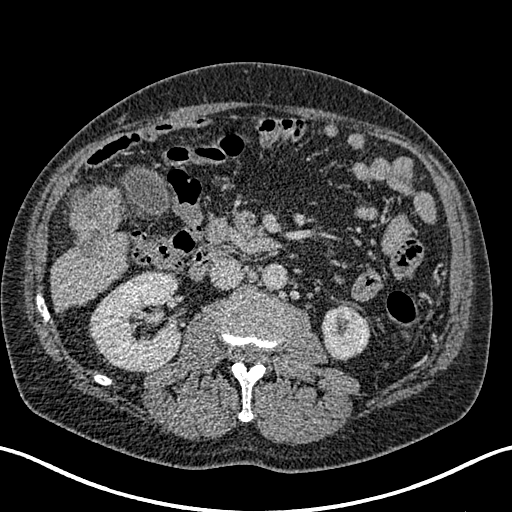 Computed tomography, 512x512

hepatic_lesion:
  - (71, 192, 116, 259)
liver:
  - (49, 185, 127, 312)
kidney:
  - (323, 307, 368, 358)
  - (91, 273, 179, 370)